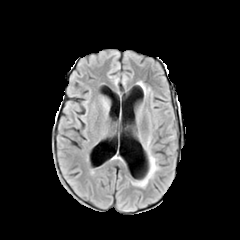
FLAIR MR image.
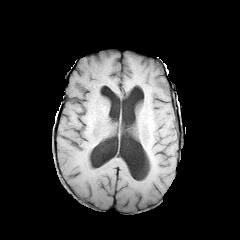
T1-weighted MR.
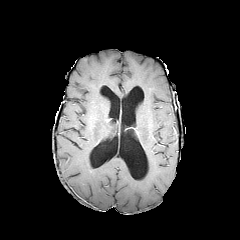
Post-contrast T1-weighted magnetic resonance.
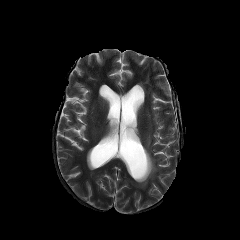
Same slice, T2-weighted magnetic resonance.
Brain | 240x240 px
Edema: x1=136 y1=136 x2=159 y2=186.